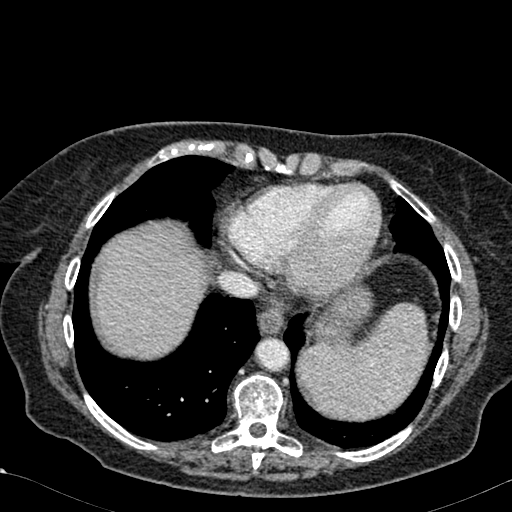

Liver. CT image.
liver:
  - bbox=[97, 228, 201, 356]